MRI slice; 36x50 px
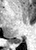
Posterior hippocampus = region(10, 38, 22, 43).